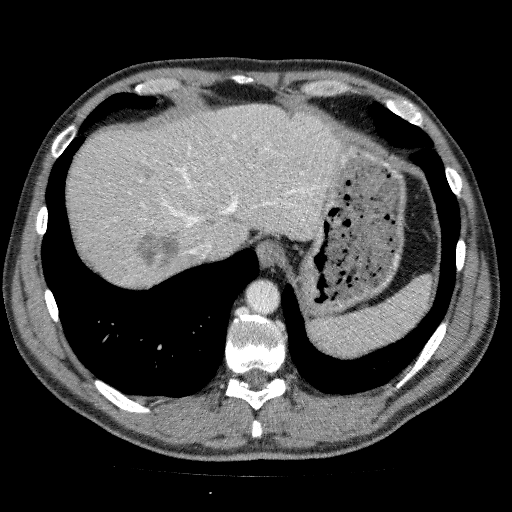
CT image

Liver: bounding box x1=67 y1=104 x2=340 y2=288.
Focal liver lesion: bounding box x1=134 y1=161 x2=154 y2=178, x1=134 y1=228 x2=182 y2=277.